FLAIR magnetic resonance.
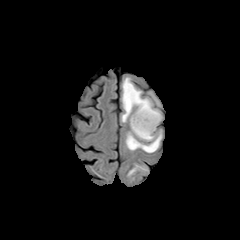
T1-weighted MRI.
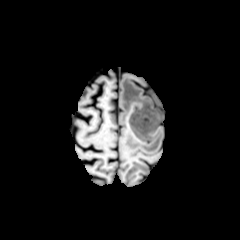
Post-contrast T1-weighted MR.
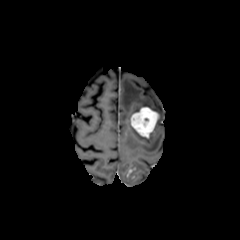
T2-weighted magnetic resonance.
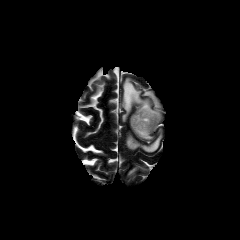
Edema at (left=148, top=91, right=159, bottom=106), (left=152, top=108, right=161, bottom=130), (left=126, top=128, right=161, bottom=152), (left=121, top=77, right=152, bottom=122).
Enhancing tumor at (left=130, top=107, right=159, bottom=138).